Brain, 240x240 px
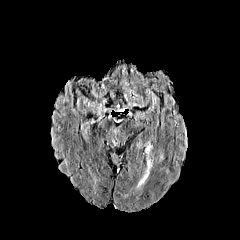
FLAIR MR image.
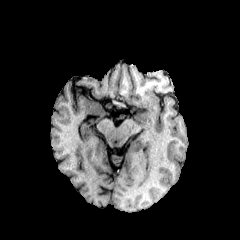
Same slice, T1-weighted magnetic resonance.
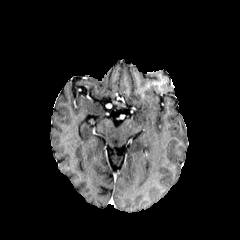
Same slice, post-contrast T1-weighted magnetic resonance.
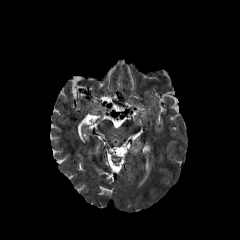
T2-weighted MR image.
The edema is bounded by bbox=[136, 159, 152, 189].